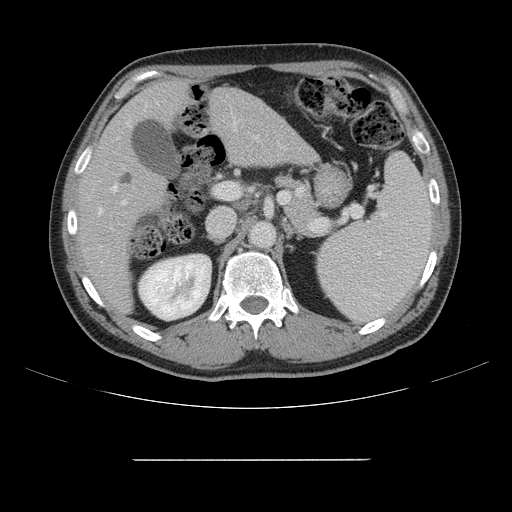
Abdomen; Computed tomography; Image size 512x512
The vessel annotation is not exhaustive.
hepatic_vessel:
  - left=254, top=135, right=258, bottom=139
  - left=126, top=120, right=130, bottom=126
  - left=279, top=144, right=284, bottom=149
  - left=111, top=185, right=117, bottom=191
  - left=233, top=119, right=238, bottom=129
  - left=98, top=208, right=102, bottom=214
  - left=122, top=201, right=125, bottom=204
liver_tumor:
  - left=118, top=170, right=135, bottom=187